Brain; Slice index 94; 240x240
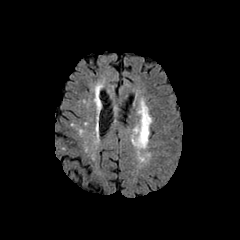
FLAIR magnetic resonance.
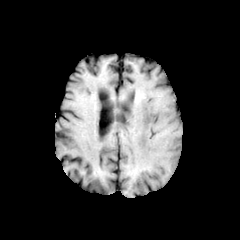
T1-weighted MR of the same slice.
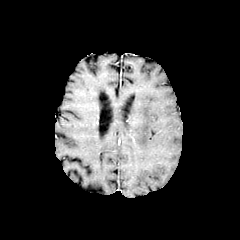
Post-contrast T1-weighted MR image.
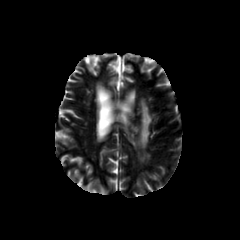
T2-weighted magnetic resonance of the same slice.
The edema is located at rect(130, 99, 152, 148).